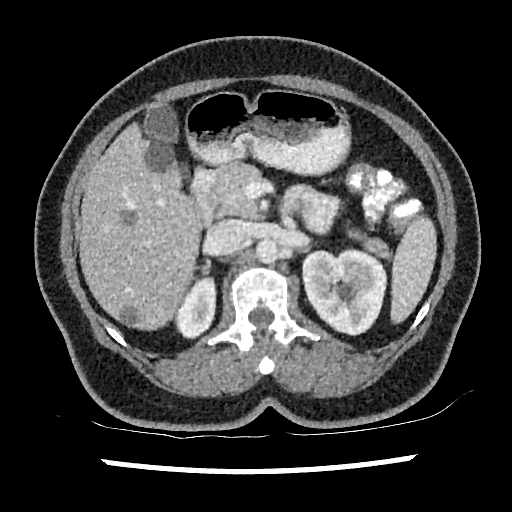

CT slice.
2 kidney regions are bounded by 178 279 214 336, 298 251 385 334. 3 liver lesion regions are bounded by 146 142 173 171, 121 211 136 224, 119 304 141 323. The liver is bounded by 79 125 198 327.